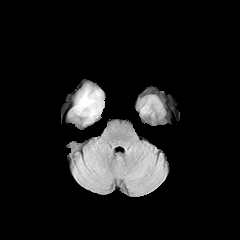
FLAIR MRI.
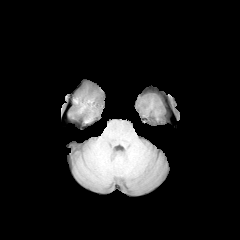
Same slice, T1-weighted MR.
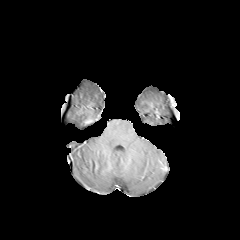
Post-contrast T1-weighted MRI.
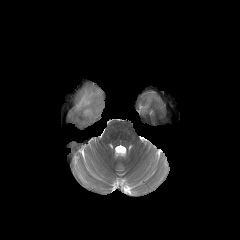
Same slice, T2-weighted magnetic resonance.
Head
Edema: bounding box (73,86,103,123).